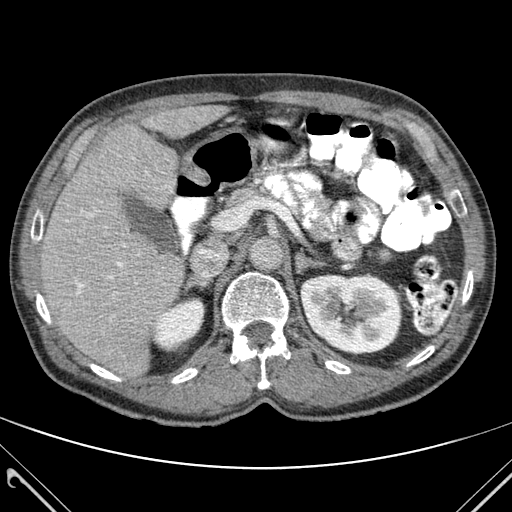 Abdomen. CT. Image size 512x512.
9 bone regions are located at [407, 346, 433, 365], [36, 294, 50, 322], [31, 204, 43, 241], [91, 364, 119, 380], [463, 271, 472, 302], [325, 361, 349, 373], [172, 368, 196, 383], [222, 272, 289, 388], [452, 190, 466, 212]. 2 liver regions appear at [146, 106, 225, 137], [40, 126, 184, 375]. 2 kidney regions are bounded by [155, 301, 202, 346], [301, 276, 400, 352].